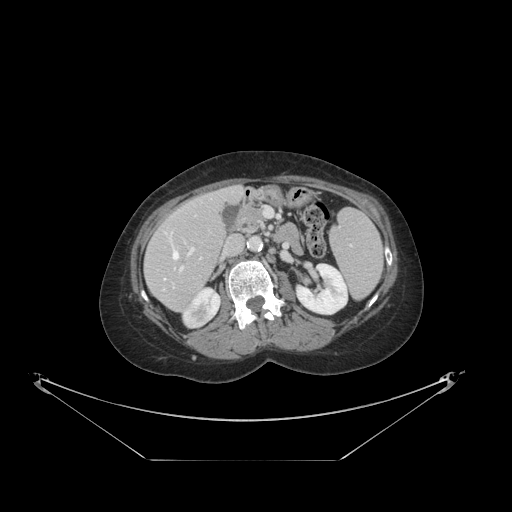
Computed tomography
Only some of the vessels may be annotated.
hepatic vessel: [164,278,165,279], [165,231,178,258], [180,266,182,269], [188,247,193,255]